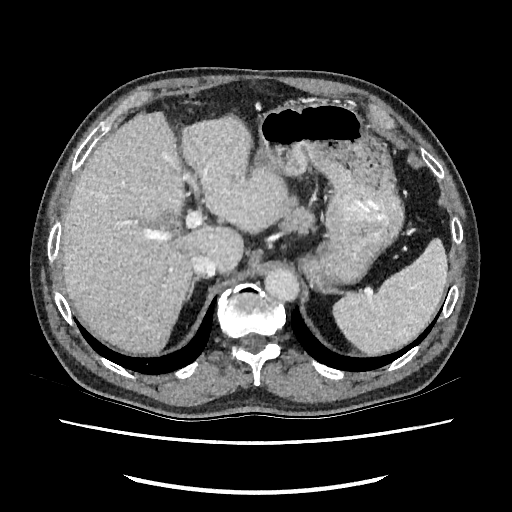

CT
focal liver lesion: [x1=162, y1=211, x2=170, y2=218] | liver: [x1=62, y1=113, x2=241, y2=351], [x1=182, y1=116, x2=286, y2=231]